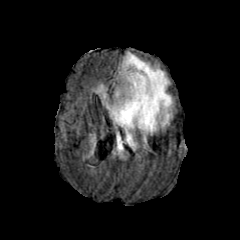
FLAIR MRI.
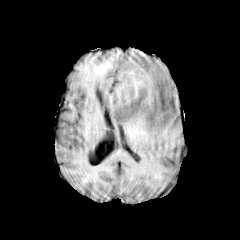
T1-weighted MRI.
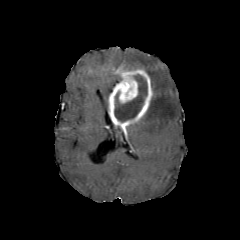
Post-contrast T1-weighted MR image.
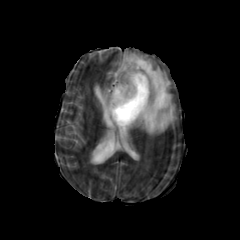
T2-weighted magnetic resonance.
Head
The non-enhancing tumor core appears at box(114, 74, 147, 122). 3 edema regions appear at box(116, 133, 124, 150); box(121, 51, 172, 145); box(97, 85, 108, 108). The enhancing tumor is at box(108, 65, 152, 126).